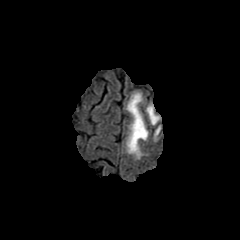
FLAIR MRI.
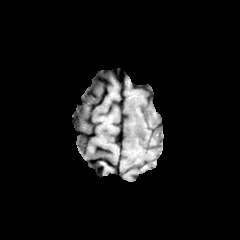
T1-weighted MR image of the same slice.
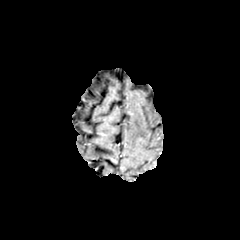
Post-contrast T1-weighted magnetic resonance.
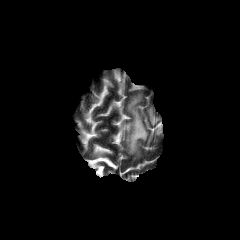
T2-weighted MRI.
Head
{"edema": ["rect(125, 92, 161, 157)"]}